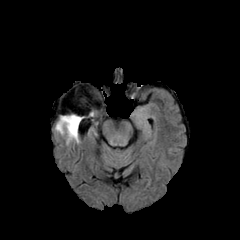
FLAIR MR.
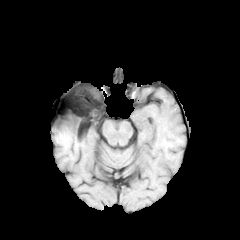
T1-weighted MR.
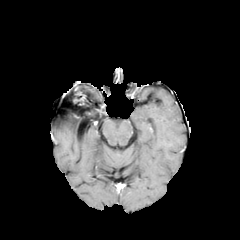
Post-contrast T1-weighted MRI.
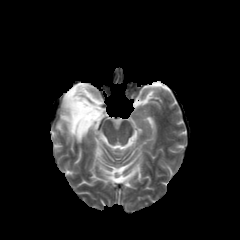
T2-weighted magnetic resonance of the same slice.
Annotated regions:
* non-enhancing tumor core: 61,110,100,133
* edema: 54,117,83,145